Head.
FLAIR MR image.
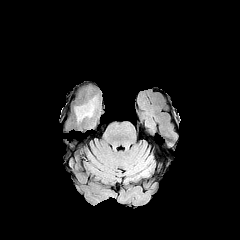
T1-weighted MR image.
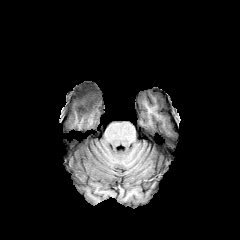
Post-contrast T1-weighted MR image.
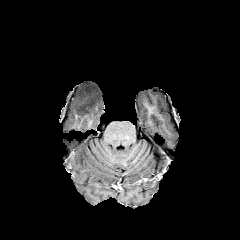
T2-weighted MRI.
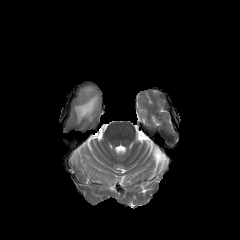
<segmentation>
  <edema>75:97:97:121</edema>
</segmentation>